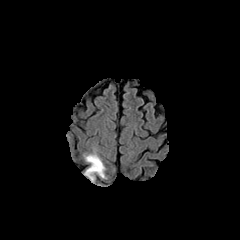
FLAIR magnetic resonance.
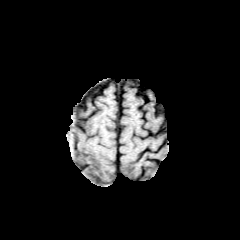
T1-weighted MR image of the same slice.
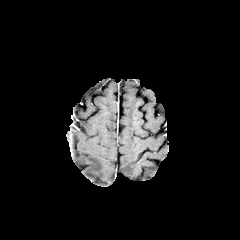
Same slice, post-contrast T1-weighted MR.
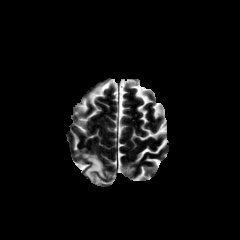
T2-weighted MR image.
Findings:
* edema: rect(82, 151, 107, 181)